512x512; CT slice 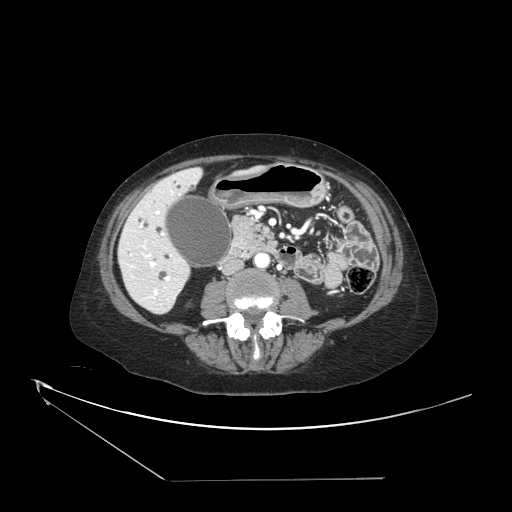
{"pancreas": ["(232, 215, 277, 258)"]}